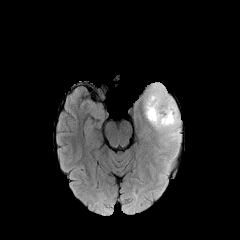
FLAIR MR.
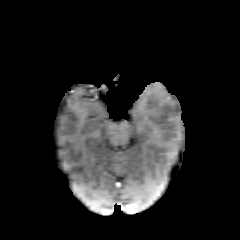
T1-weighted MR.
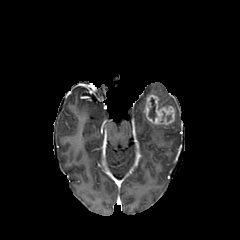
Post-contrast T1-weighted MRI.
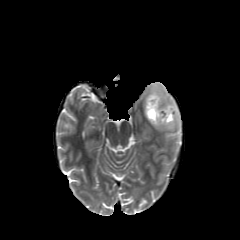
T2-weighted MR of the same slice.
Brain. 240x240.
The enhancing tumor is located at region(144, 94, 175, 125). The non-enhancing tumor core is at region(149, 98, 155, 118). 2 edema regions appear at region(143, 82, 181, 152); region(162, 159, 170, 167).